Slice 78/168 | CT scan slice | 512x512 | Liver

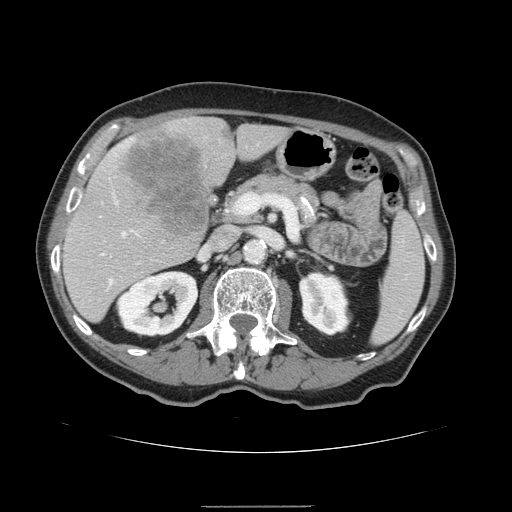

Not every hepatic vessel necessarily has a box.
liver_tumor:
  - rect(121, 125, 213, 238)
hepatic_vessel:
  - rect(109, 280, 112, 283)
  - rect(122, 232, 125, 235)
  - rect(236, 195, 254, 212)